Image width 35 mm; MRI
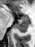
Anterior hippocampus: bounding box x1=18, y1=15, x2=28, y2=19.
Posterior hippocampus: bounding box x1=13, y1=19, x2=28, y2=32.